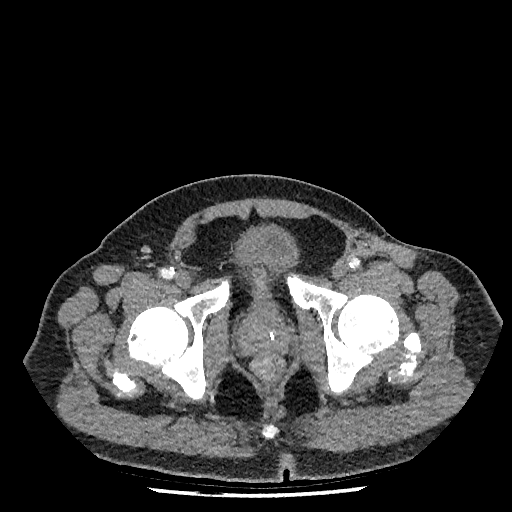
Computed tomography.
Urinary bladder at 229,226,299,316.